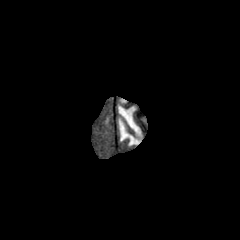
FLAIR MRI.
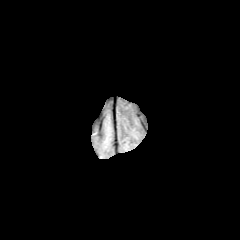
T1-weighted MRI.
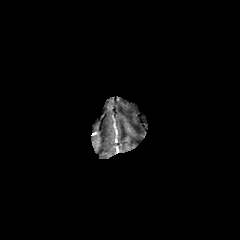
Post-contrast T1-weighted magnetic resonance.
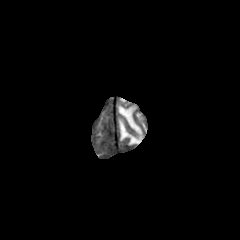
T2-weighted MR image of the same slice.
Head
The edema appears at x1=118, y1=98, x2=142, y2=145.